CT slice. Liver. 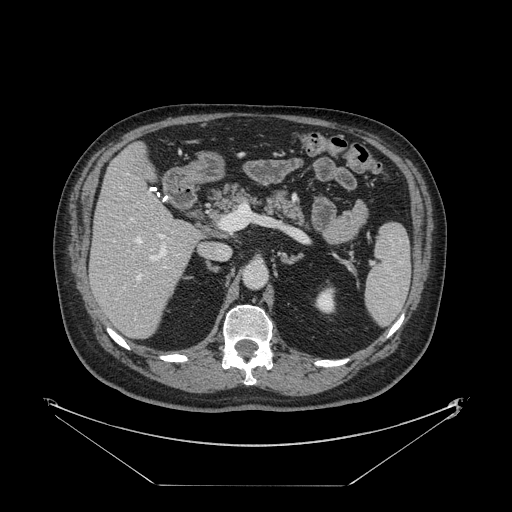
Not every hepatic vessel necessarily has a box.
Hepatic vessel: bbox(159, 234, 163, 237); bbox(150, 248, 163, 259).